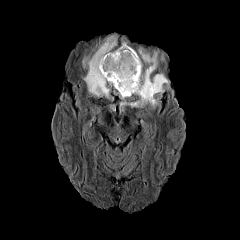
FLAIR magnetic resonance.
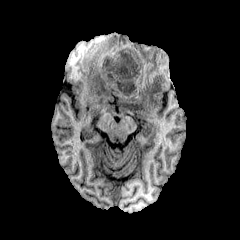
T1-weighted magnetic resonance.
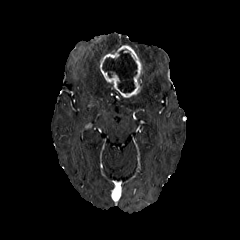
Post-contrast T1-weighted magnetic resonance.
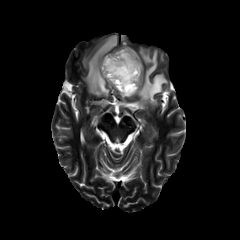
T2-weighted magnetic resonance.
Enhancing tumor: [x1=99, y1=45, x2=143, y2=98].
Edema: [x1=82, y1=33, x2=118, y2=98], [x1=119, y1=47, x2=167, y2=108].
Non-enhancing tumor core: [x1=102, y1=50, x2=137, y2=92].